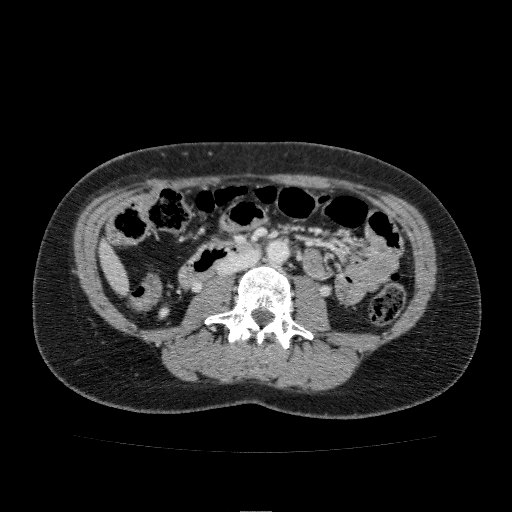

Image size 512x512, Computed tomography
Annotated regions:
* liver: x1=100, y1=239, x2=127, y2=292